Slice 295 of 366 | CT image | 512x512 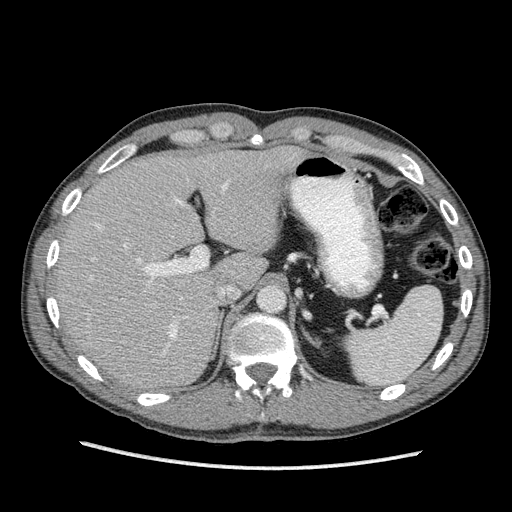 * liver: box(53, 144, 314, 393)